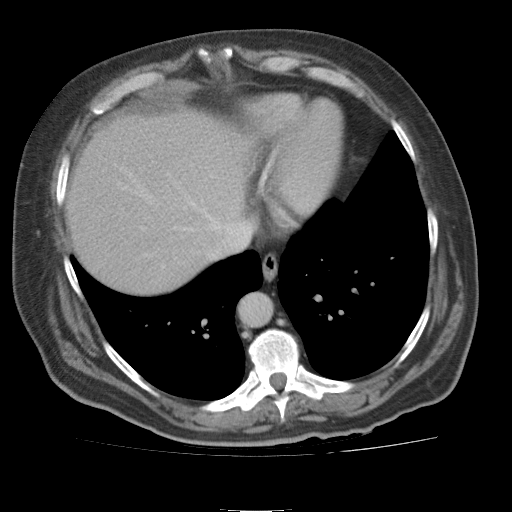 Liver | Computed tomography | 512x512 px
The liver is located at (69,104,255,296).